CT scan slice | Slice index 17 | Image width 372 mm | Image size 512x512
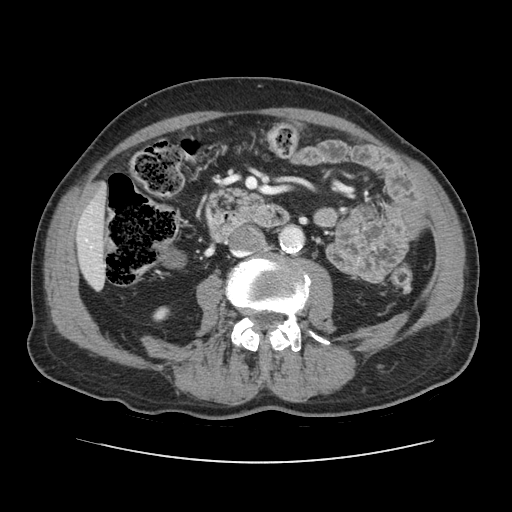

pancreas: x1=242, y1=203, x2=259, y2=214